Head, Image width 240 mm, Slice 110/155
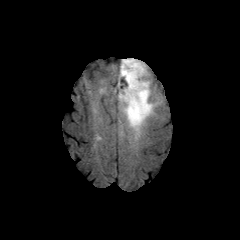
FLAIR MR.
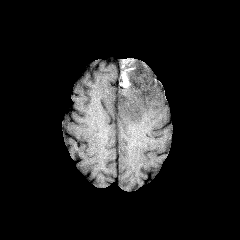
T1-weighted MR.
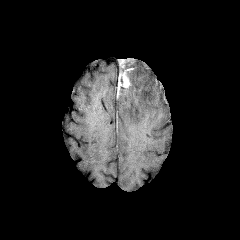
Post-contrast T1-weighted MR of the same slice.
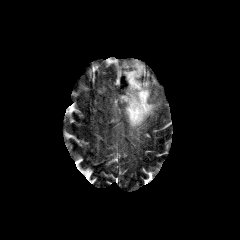
Same slice, T2-weighted MR image.
The non-enhancing tumor core is located at {"x1": 119, "y1": 60, "x2": 135, "y2": 85}. The enhancing tumor appears at {"x1": 117, "y1": 68, "x2": 129, "y2": 87}. The edema lies within {"x1": 117, "y1": 58, "x2": 160, "y2": 141}.